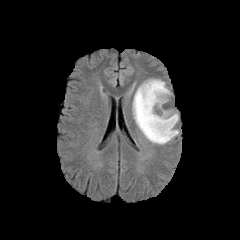
FLAIR magnetic resonance.
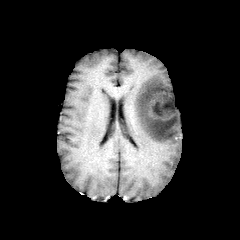
T1-weighted MR of the same slice.
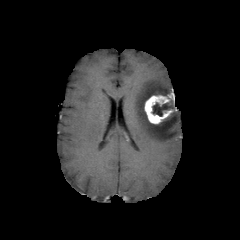
Same slice, post-contrast T1-weighted MR.
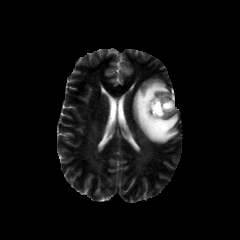
T2-weighted magnetic resonance.
Brain
Edema: (132, 78, 179, 144).
Enhancing tumor: (144, 89, 177, 124).
Non-enhancing tumor core: (153, 102, 172, 116).